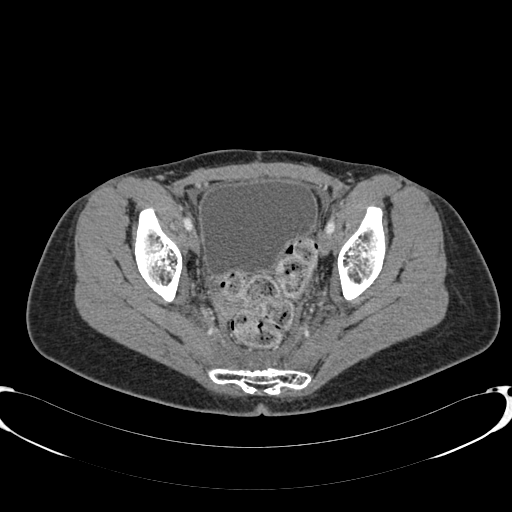 512x512 px; CT scan slice; Lower abdomen
• urinary bladder: 201:182:315:274